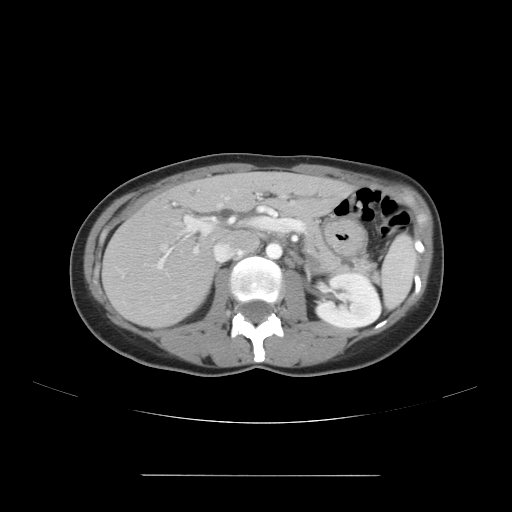 Abdomen; 512x512 px; Computed tomography
{
  "pancreas": [
    "l=301, t=216, r=374, b=277"
  ]
}